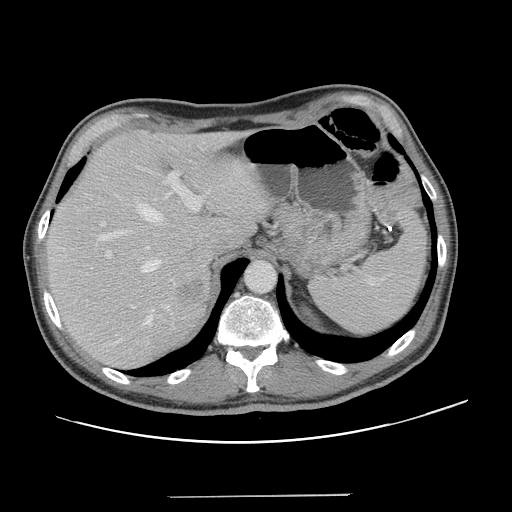 CT; Abdomen

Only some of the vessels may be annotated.
<segmentation>
  <hepatic_vessel>left=151, top=309, right=153, bottom=312; left=98, top=231, right=125, bottom=240; left=106, top=250, right=111, bottom=257; left=131, top=306, right=135, bottom=308; left=163, top=305, right=169, bottom=309; left=113, top=339, right=122, bottom=344; left=142, top=260, right=159, bottom=271; left=144, top=315, right=152, bottom=325; left=145, top=246, right=149, bottom=249; left=135, top=197, right=162, bottom=220; left=164, top=172, right=201, bottom=211; left=101, top=222, right=105, bottom=225</hepatic_vessel>
  <liver_tumor>left=174, top=277, right=205, bottom=306</liver_tumor>
</segmentation>